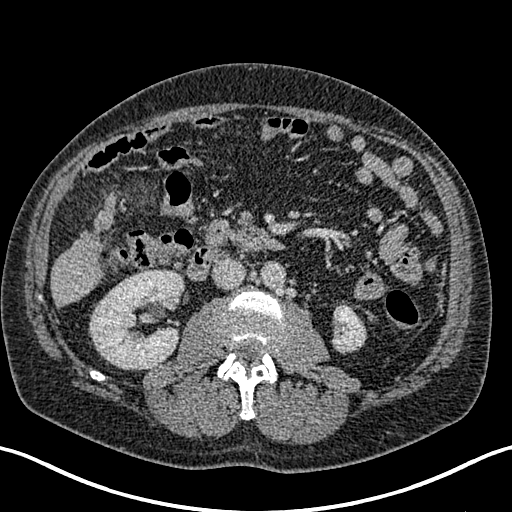
Computed tomography. The liver lesion appears at <box>87,221,108,259</box>. 2 kidney regions appear at <box>90,270,182,368</box>, <box>333,306,364,350</box>. 2 liver regions are bounded by <box>91,195,117,226</box>, <box>50,231,104,307</box>.